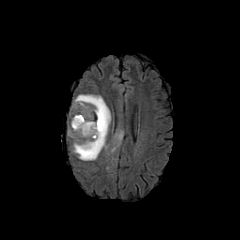
FLAIR magnetic resonance.
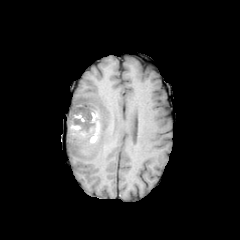
T1-weighted MRI.
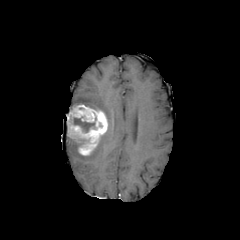
Post-contrast T1-weighted MRI of the same slice.
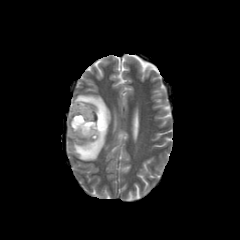
T2-weighted MR.
Head
Annotated regions:
• enhancing tumor: bbox(67, 103, 108, 156)
• non-enhancing tumor core: bbox(73, 117, 94, 132)
• edema: bbox(72, 94, 111, 160)